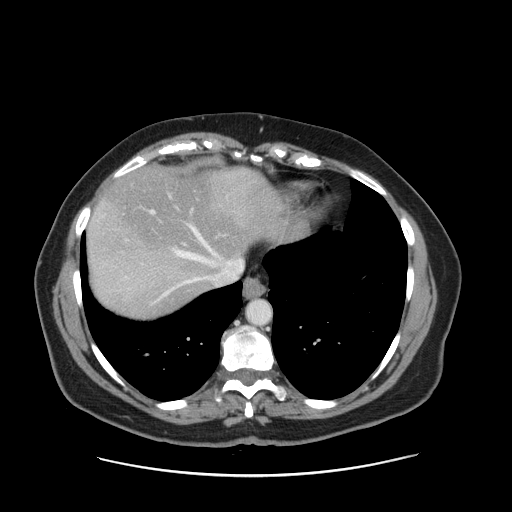
CT scan slice; Liver
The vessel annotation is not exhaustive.
4 hepatic vessel regions are located at l=150, t=210, r=154, b=213; l=162, t=289, r=171, b=297; l=190, t=278, r=199, b=281; l=169, t=194, r=171, b=197.